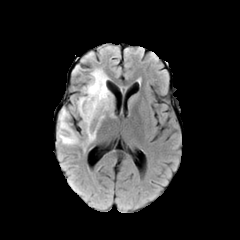
FLAIR MRI.
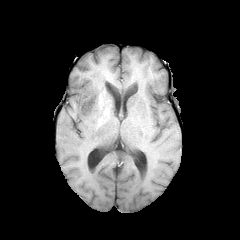
Same slice, T1-weighted MR image.
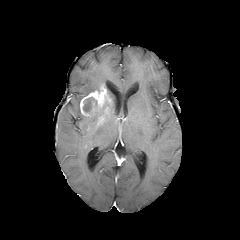
Same slice, post-contrast T1-weighted magnetic resonance.
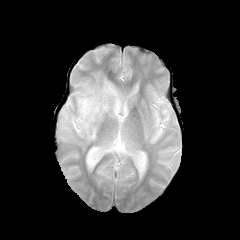
T2-weighted MRI.
Brain
Non-enhancing tumor core — 82, 97, 101, 119.
Enhancing tumor — 80, 84, 109, 115.
Edema — 75, 69, 108, 113; 57, 90, 113, 145.